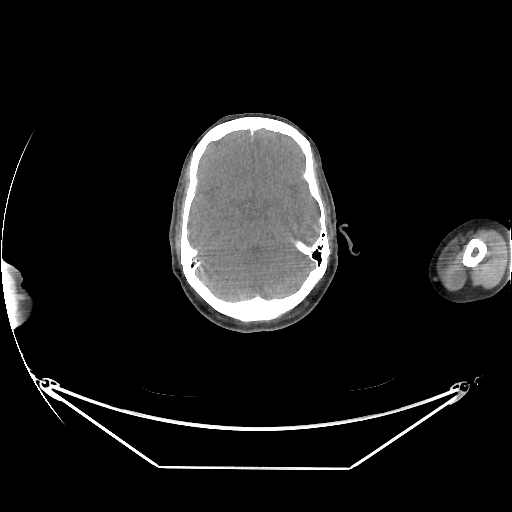 CT | 512x512
Brain — (187,128,320,302).